Slice index 124
FLAIR MR.
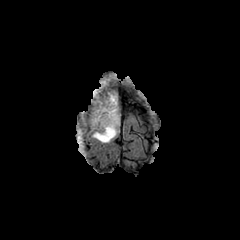
T1-weighted MR.
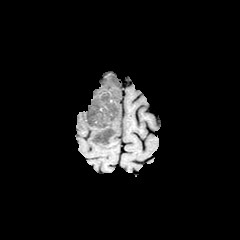
Post-contrast T1-weighted magnetic resonance.
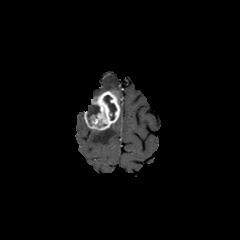
T2-weighted magnetic resonance.
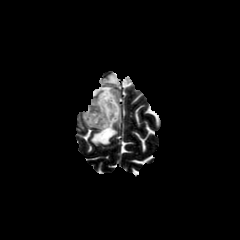
non-enhancing_tumor_core:
  - (87, 103, 99, 116)
  - (104, 95, 115, 119)
edema:
  - (104, 76, 115, 90)
  - (91, 125, 117, 144)
enhancing_tumor:
  - (84, 90, 120, 130)